CT scan slice; Slice 187 of 689
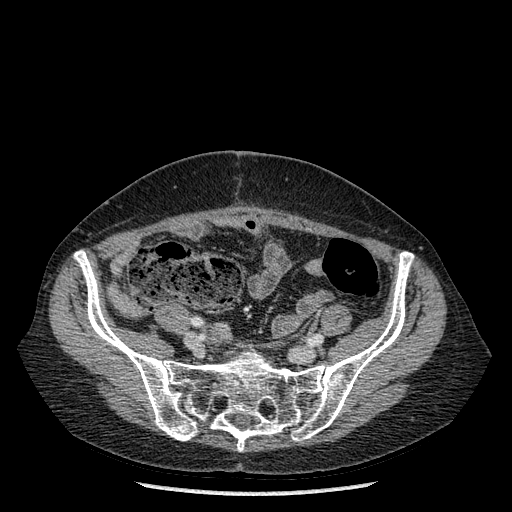 Annotated regions:
* bone: 73:250:414:451